Hippocampus. MRI slice.

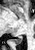
• posterior hippocampus: [x1=15, y1=36, x2=22, y2=44]